FLAIR magnetic resonance.
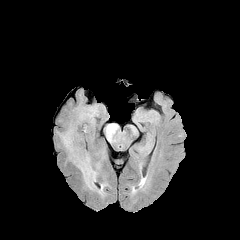
T1-weighted MRI.
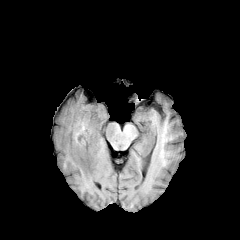
Post-contrast T1-weighted magnetic resonance.
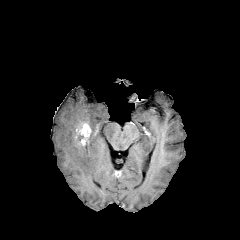
T2-weighted MRI.
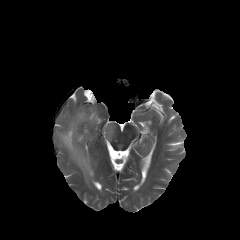
Brain
{"edema": [{"x1": 77, "y1": 104, "x2": 105, "y2": 124}, {"x1": 60, "y1": 125, "x2": 105, "y2": 194}, {"x1": 104, "y1": 123, "x2": 115, "y2": 142}], "enhancing_tumor": [{"x1": 78, "y1": 123, "x2": 91, "y2": 145}]}